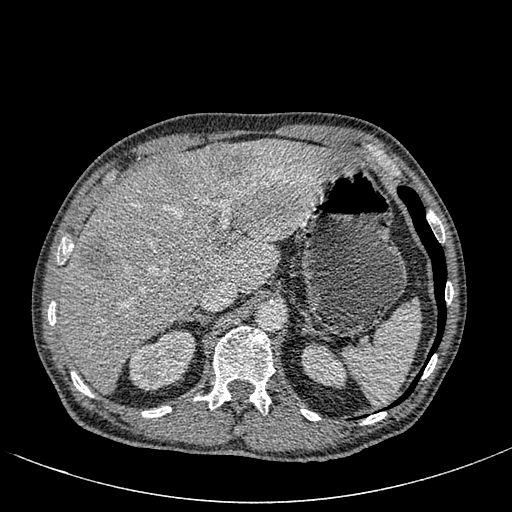

Liver. CT scan slice.

Findings:
• kidney: [129, 331, 194, 389], [302, 344, 346, 386]
• liver lesion: [81, 233, 116, 277], [210, 144, 247, 175], [216, 233, 237, 253], [158, 156, 182, 183]
• liver: [59, 139, 361, 395]